MR. 39x41 px. Medial temporal lobe. Slice index 8.

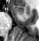

<segmentation>
  <anterior_hippocampus><bbox>13, 5, 24, 14</bbox></anterior_hippocampus>
</segmentation>